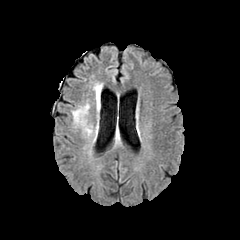
FLAIR MR image.
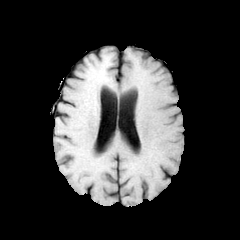
T1-weighted MRI.
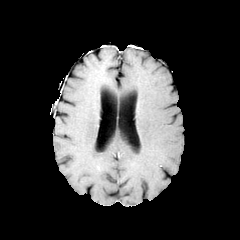
Post-contrast T1-weighted MRI.
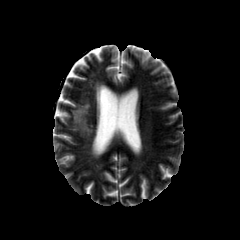
T2-weighted magnetic resonance of the same slice.
edema: x1=73, y1=82, x2=102, y2=141